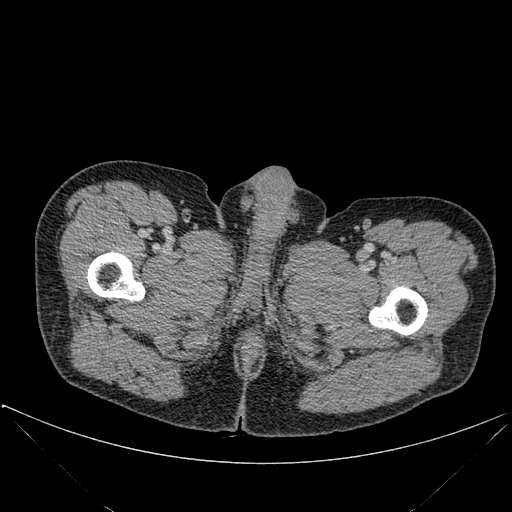 512x512 px; Computed tomography
2 bone regions are located at bbox=[369, 287, 427, 335]; bbox=[87, 252, 144, 300].